CT scan slice | Slice 42/124
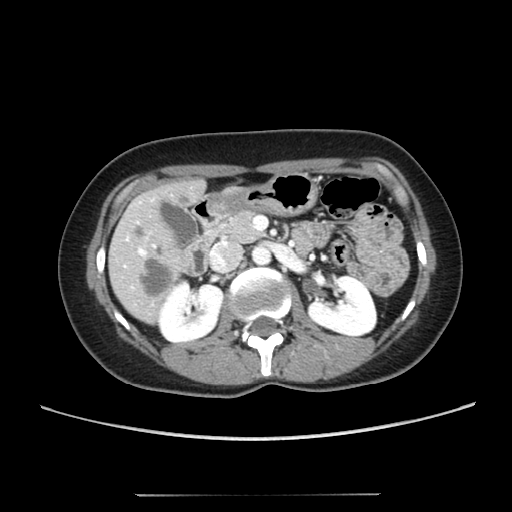
liver:
  - region(108, 177, 207, 325)
  - region(220, 186, 241, 194)
kidney:
  - region(159, 283, 222, 341)
  - region(309, 277, 375, 335)
hepatic_lesion:
  - region(137, 257, 172, 297)
  - region(178, 194, 190, 205)
  - region(132, 224, 146, 238)